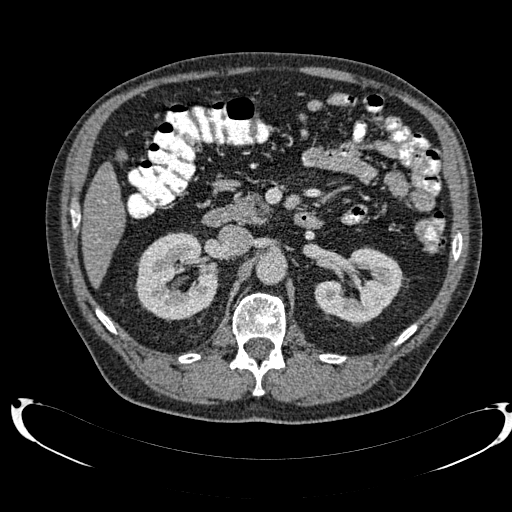
CT scan slice. 512x512.

Kidney at x1=314 y1=248 x2=402 y2=324, x1=136 y1=233 x2=217 y2=320.
Liver at x1=82 y1=162 x2=124 y2=287.